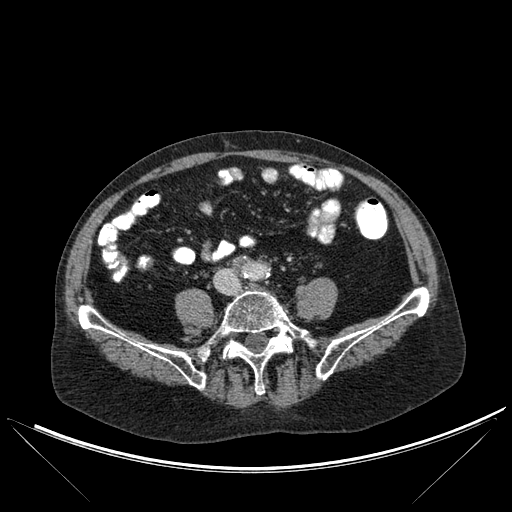 Computed tomography
{"bone": ["(221, 291, 311, 394)", "(199, 348, 209, 360)", "(78, 305, 205, 388)", "(316, 287, 429, 379)"]}